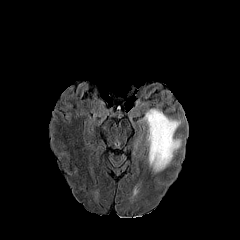
FLAIR magnetic resonance.
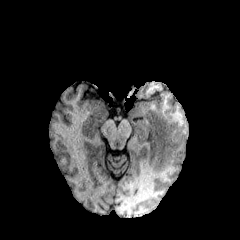
T1-weighted magnetic resonance of the same slice.
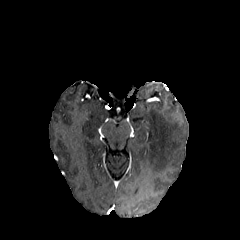
Post-contrast T1-weighted magnetic resonance.
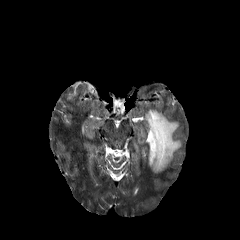
T2-weighted MR.
Brain.
<segmentation>
  <edema>x1=141, y1=109, x2=180, y2=174</edema>
</segmentation>